512x512 | Slice 410/761 | CT 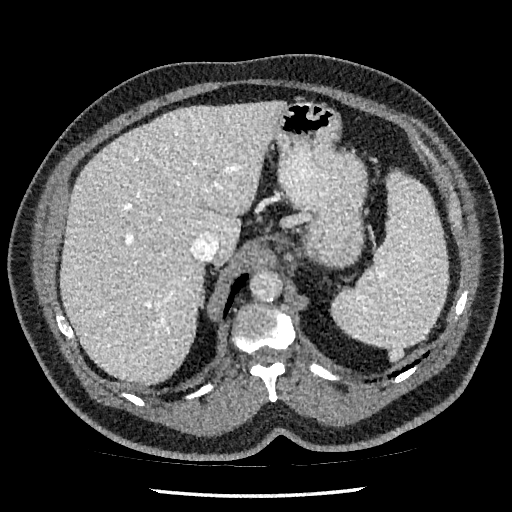

The liver is at x1=60, y1=101, x2=282, y2=383.